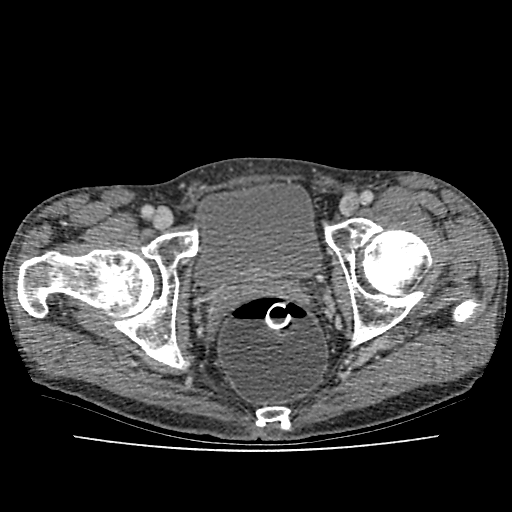

Lower abdomen. CT scan slice.

* urinary bladder: rect(192, 180, 322, 298)